CT scan slice. 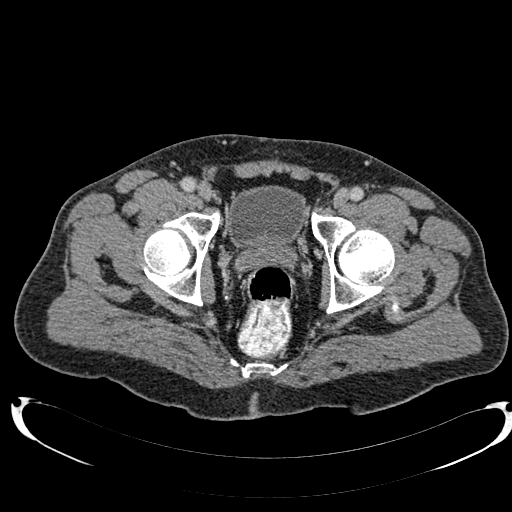 The urinary bladder is located at rect(227, 185, 306, 255).